Brain | Field of view 240 mm wide, 1.00 mm slice spacing | Slice 113 of 155
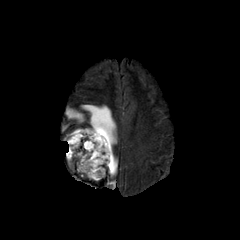
FLAIR magnetic resonance.
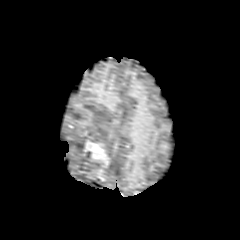
T1-weighted magnetic resonance.
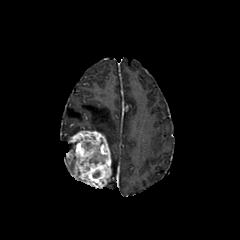
Post-contrast T1-weighted MRI.
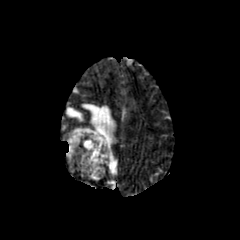
T2-weighted MRI of the same slice.
edema: x1=66, y1=108, x2=83, y2=121; x1=81, y1=104, x2=116, y2=147; x1=113, y1=156, x2=117, y2=174 | enhancing tumor: x1=65, y1=127, x2=113, y2=187